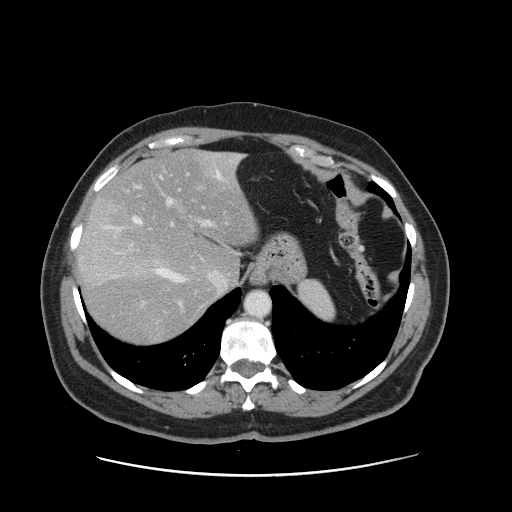
CT scan slice

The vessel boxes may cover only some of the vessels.
7 hepatic vessel regions are located at 238 155 240 157, 158 269 183 281, 201 220 212 225, 167 198 173 204, 178 301 182 306, 216 172 221 178, 171 223 173 225.